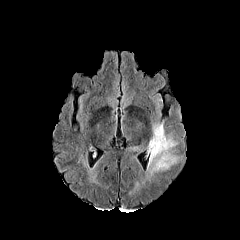
FLAIR MR.
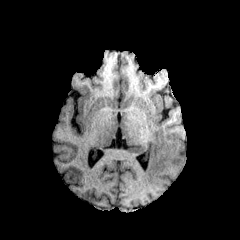
T1-weighted MR.
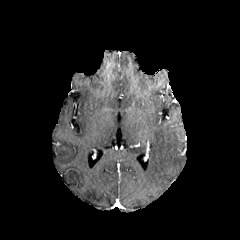
Same slice, post-contrast T1-weighted magnetic resonance.
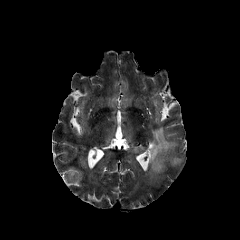
T2-weighted MRI.
Edema — x1=146 y1=123 x2=177 y2=175.